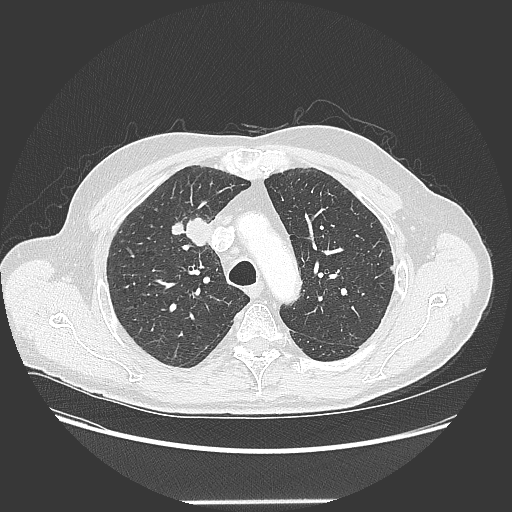
Chest, 512x512 px, CT image

The lung tumor lies within 172:218:211:245.